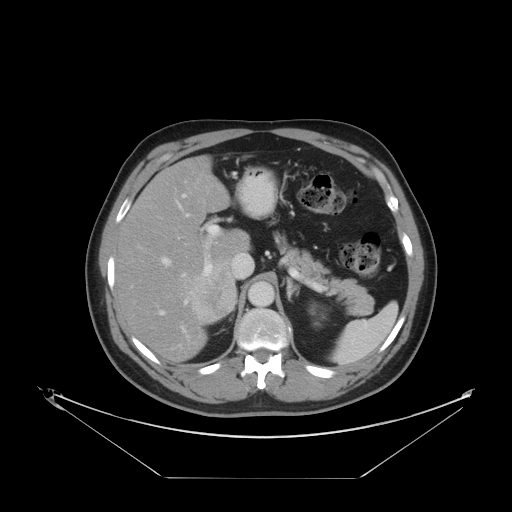

512x512; CT image
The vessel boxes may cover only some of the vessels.
<segmentation>
  <liver_tumor>188, 268, 236, 324</liver_tumor>
  <hepatic_vessel>177, 201, 181, 208; 205, 245, 207, 247; 185, 214, 188, 216; 184, 300, 187, 304; 182, 328, 185, 331; 204, 260, 212, 273; 207, 255, 209, 257; 182, 194, 185, 197; 209, 226, 218, 232; 160, 311, 163, 314; 162, 258, 170, 265; 182, 273, 186, 276</hepatic_vessel>
</segmentation>